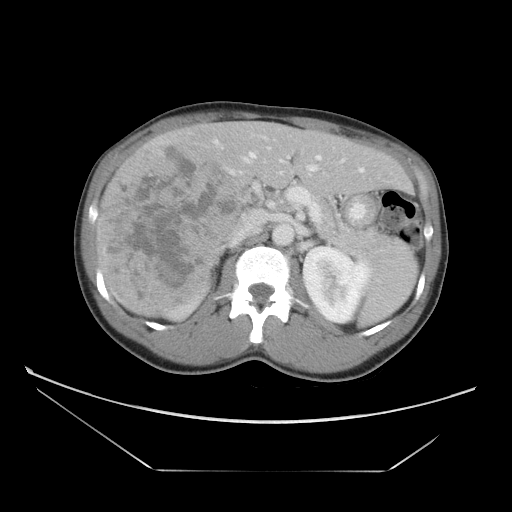

CT image; Liver
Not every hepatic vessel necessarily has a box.
Hepatic vessel: [316, 156, 320, 159], [308, 166, 316, 169], [242, 151, 255, 162].
Liver tumor: [97, 136, 247, 318].